Slice index 35, Image size 512x512, CT slice 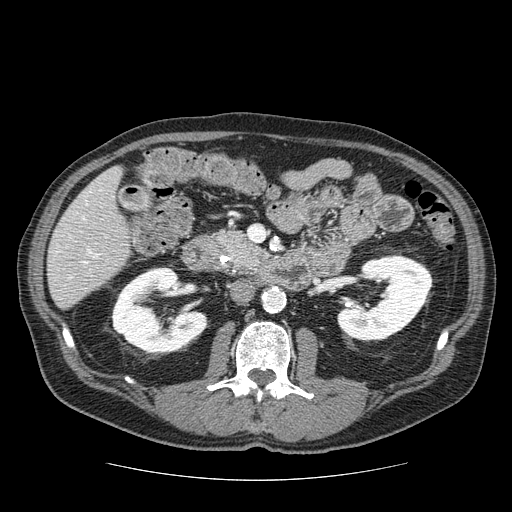
Pancreas — (left=216, top=229, right=269, bottom=274).